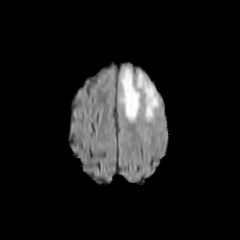
FLAIR MR image.
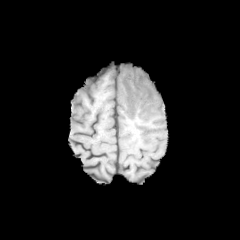
T1-weighted MR image of the same slice.
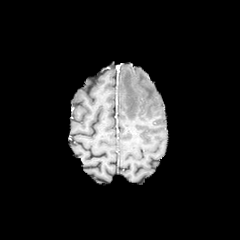
Post-contrast T1-weighted MR.
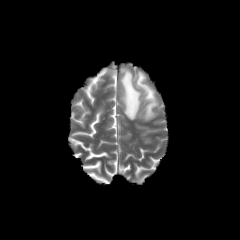
T2-weighted MRI.
2 edema regions are located at rect(137, 73, 158, 119); rect(120, 69, 140, 120).